Field of view 360x360 mm, Computed tomography, Slice 251 of 689 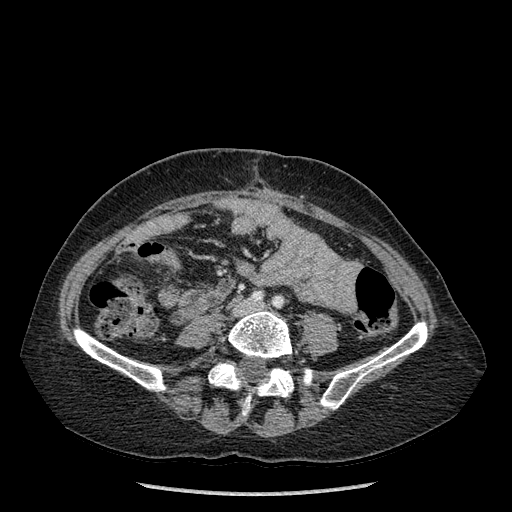
Bone = 256 368 293 397, 319 321 427 409, 228 310 291 358, 74 328 165 391, 208 362 241 389, 242 393 251 415, 303 369 312 385.